CT scan slice; Slice index 67; Abdomen
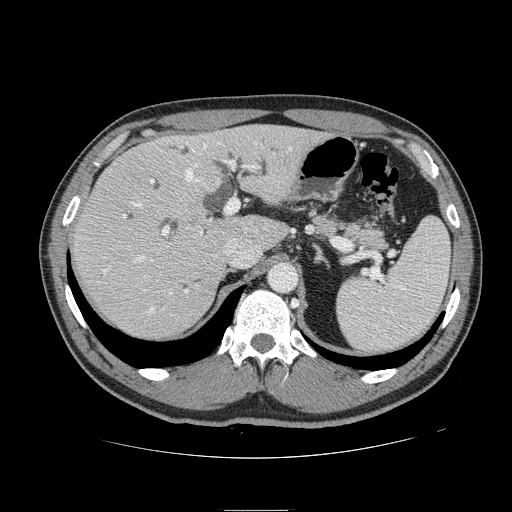
{
  "pancreas": [
    "rect(314, 215, 386, 250)"
  ]
}